FLAIR MR.
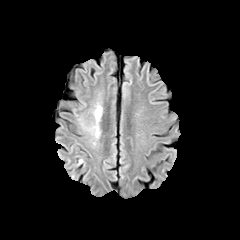
T1-weighted magnetic resonance.
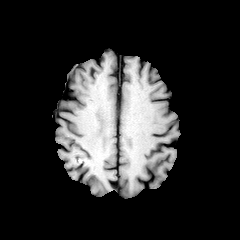
Post-contrast T1-weighted MR.
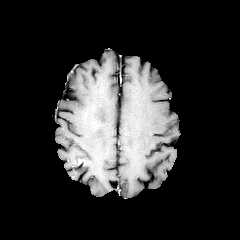
T2-weighted MRI.
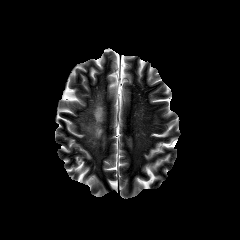
Head.
edema:
  - [80, 94, 102, 147]